Slice 43/53, Abdomen, CT

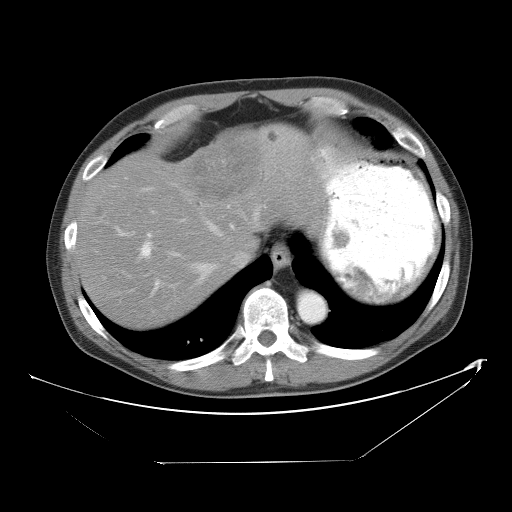

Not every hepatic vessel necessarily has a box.
partial: true
hepatic_vessel:
  # 15 of 16 shown
  - bbox=[116, 227, 118, 230]
  - bbox=[253, 207, 259, 220]
  - bbox=[140, 247, 142, 250]
  - bbox=[207, 222, 211, 224]
  - bbox=[143, 188, 149, 190]
  - bbox=[262, 205, 264, 206]
  - bbox=[156, 280, 159, 283]
  - bbox=[145, 241, 151, 245]
  - bbox=[230, 224, 233, 226]
  - bbox=[154, 282, 155, 290]
  - bbox=[192, 264, 214, 281]
  - bbox=[218, 232, 221, 235]
  - bbox=[180, 219, 183, 221]
  - bbox=[124, 233, 126, 234]
  - bbox=[209, 227, 211, 230]
liver_tumor:
  - bbox=[270, 132, 277, 141]
  - bbox=[192, 134, 253, 201]